FLAIR MRI.
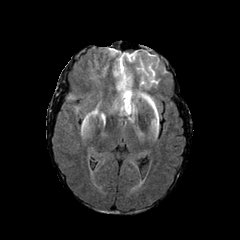
T1-weighted MR image.
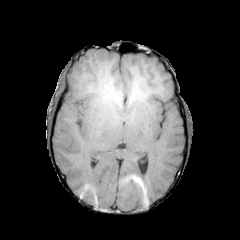
Post-contrast T1-weighted MR.
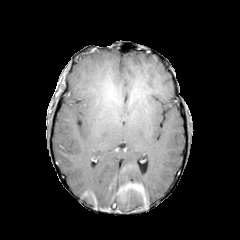
T2-weighted MR.
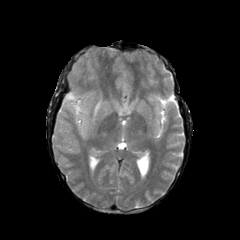
Image size 240x240
Edema = 88:104:98:117, 67:93:76:101.